CT slice
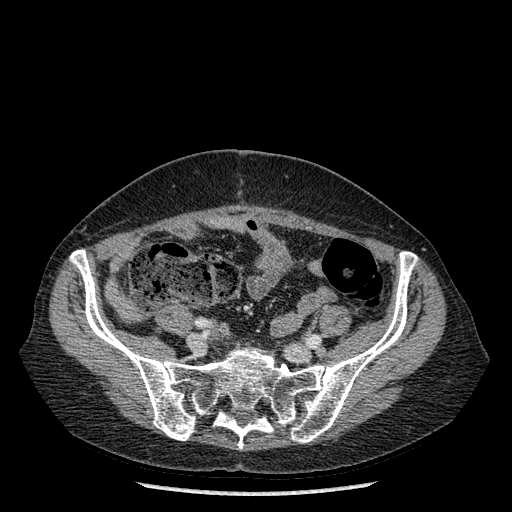 Annotated regions:
* bone: left=69, top=249, right=418, bottom=443; left=213, top=412, right=273, bottom=449